CT scan slice, Slice 365/836
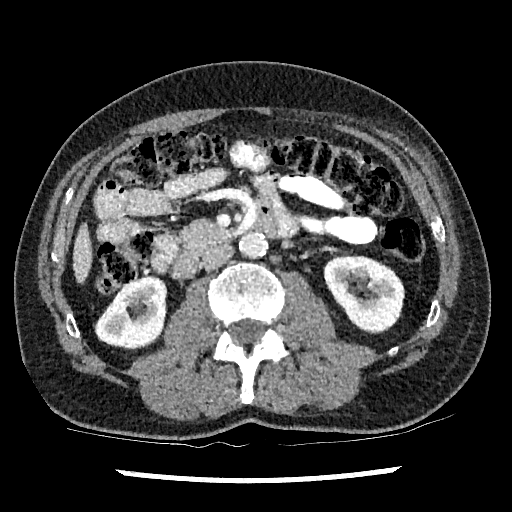
Kidney at {"x1": 325, "y1": 257, "x2": 403, "y2": 330}, {"x1": 97, "y1": 277, "x2": 165, "y2": 346}.
Liver at {"x1": 73, "y1": 224, "x2": 90, "y2": 283}.